Slice 103/151. Liver. 512x512 px. CT slice.

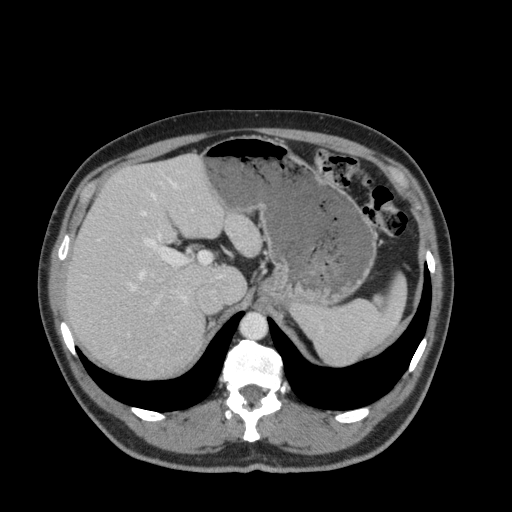 2 liver regions appear at (x1=67, y1=155, x2=260, y2=377), (x1=362, y1=273, x2=406, y2=351).